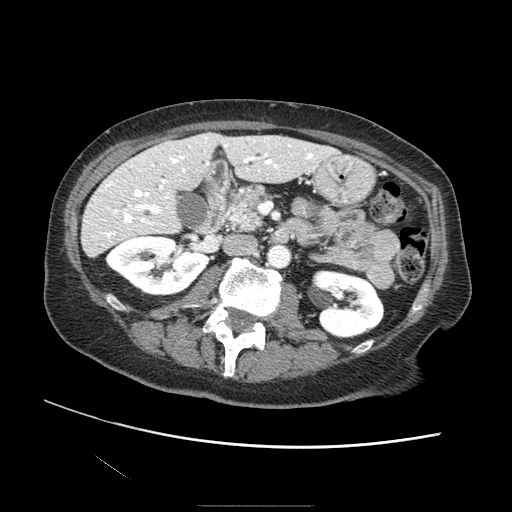 CT; Image size 512x512

pancreas:
  - x1=225, y1=186, x2=270, y2=232
  - x1=307, y1=201, x2=318, y2=217
pancreatic_tumor:
  - x1=230, y1=196, x2=255, y2=225